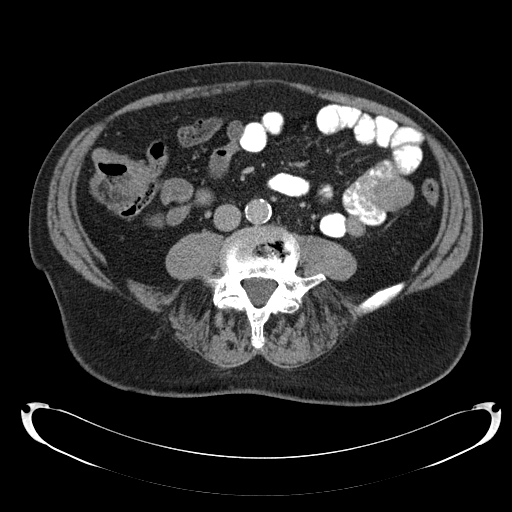
Computed tomography
{
  "colon_tumor": [
    "[89, 171, 102, 194]",
    "[91, 148, 151, 199]"
  ]
}